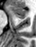

Hippocampus | Image size 36x47 | Magnetic resonance
posterior_hippocampus:
  - bbox(17, 17, 24, 18)
anterior_hippocampus:
  - bbox(8, 5, 26, 16)